Field of view 240 mm wide, 1.00 mm slice spacing | Slice index 101
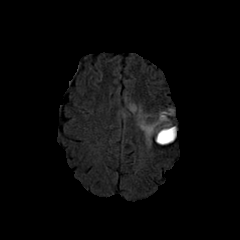
FLAIR MR.
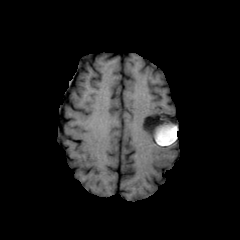
Same slice, T1-weighted magnetic resonance.
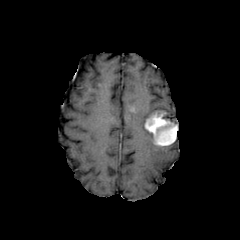
Post-contrast T1-weighted MR.
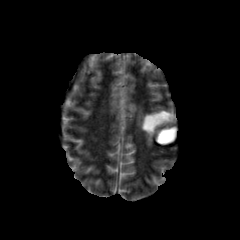
T2-weighted MR.
{"edema": ["x1=121, y1=95, x2=154, y2=147", "x1=162, y1=107, x2=175, y2=117"], "enhancing_tumor": ["x1=144, y1=111, x2=176, y2=145"]}